Slice index 634. Computed tomography. Abdomen. Field of view 429 mm wide, 0.70 mm slice spacing.
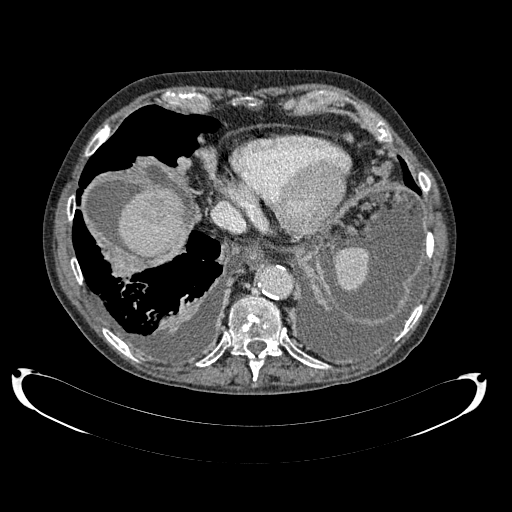
Liver = 120:189:184:256.
Focal liver lesion = 143:207:162:221.